240x240; Head; Slice 49 of 155
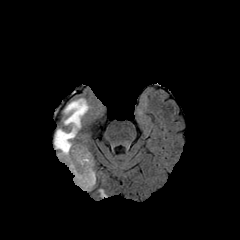
FLAIR magnetic resonance.
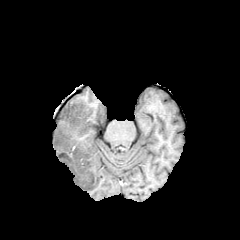
T1-weighted MRI.
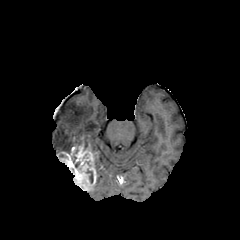
Post-contrast T1-weighted MR.
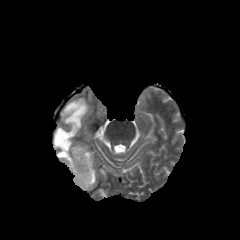
Same slice, T2-weighted MR.
Edema: <box>54,98,91,152</box>.
Enhancing tumor: <box>58,147,96,190</box>.